CT | Abdomen

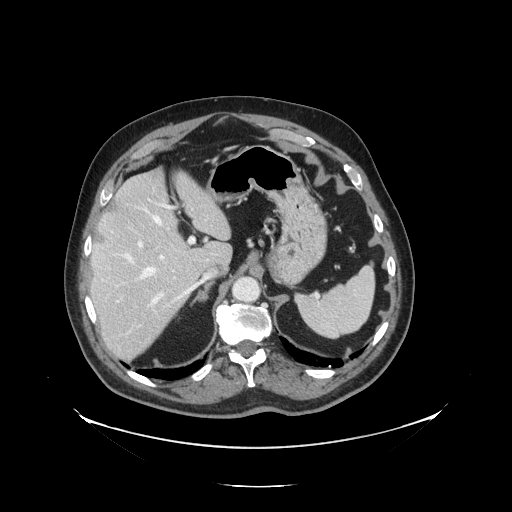 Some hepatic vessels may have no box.
Principal 15 of 17 hepatic vessel regions: bbox(176, 274, 209, 299); bbox(138, 241, 143, 248); bbox(127, 331, 130, 335); bbox(161, 256, 163, 259); bbox(122, 253, 133, 262); bbox(149, 200, 150, 201); bbox(136, 326, 139, 327); bbox(148, 292, 164, 308); bbox(215, 271, 216, 272); bbox(138, 207, 162, 224); bbox(158, 204, 172, 209); bbox(142, 269, 144, 271); bbox(115, 285, 117, 286); bbox(140, 267, 156, 278); bbox(207, 245, 209, 246).